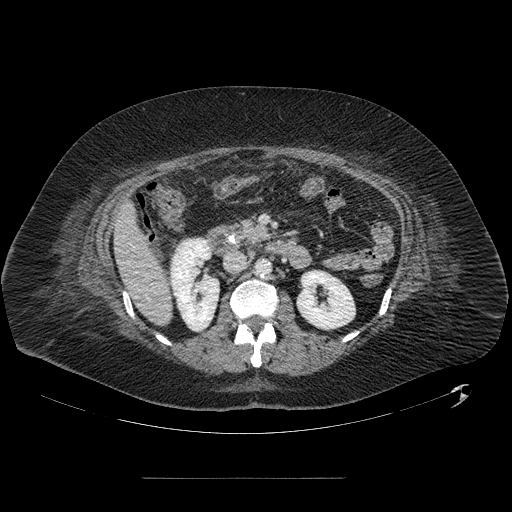 CT slice. 512x512 px.
Pancreas — [241,220,272,242].